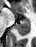
MRI slice
Posterior hippocampus = <box>16,21,29,35</box>.
Anterior hippocampus = <box>20,19,29,20</box>.